FLAIR MR image.
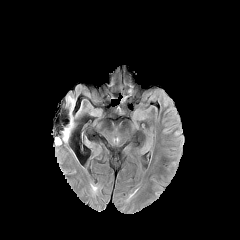
T1-weighted magnetic resonance.
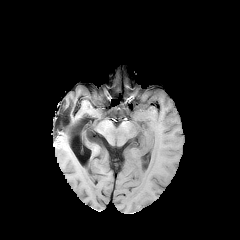
Post-contrast T1-weighted magnetic resonance.
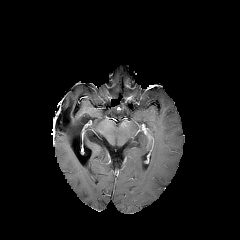
T2-weighted MR.
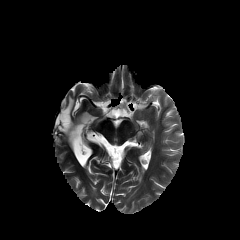
Brain; 240x240
Edema — [61,95,76,141].